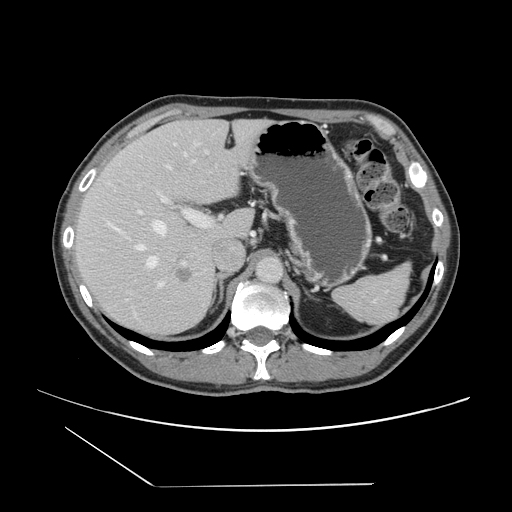 CT slice. Abdomen. 512x512 px.

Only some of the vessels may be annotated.
The liver tumor lies within (x1=174, y1=270, x2=192, y2=283). 7 hepatic vessel regions appear at (x1=117, y1=230, x2=120, y2=231), (x1=133, y1=306, x2=137, y2=318), (x1=159, y1=281, x2=162, y2=281), (x1=167, y1=165, x2=170, y2=168), (x1=194, y1=140, x2=200, y2=144), (x1=185, y1=152, x2=186, y2=155), (x1=129, y1=292, x2=131, y2=293).